Lung. Slice 150/260. CT image. 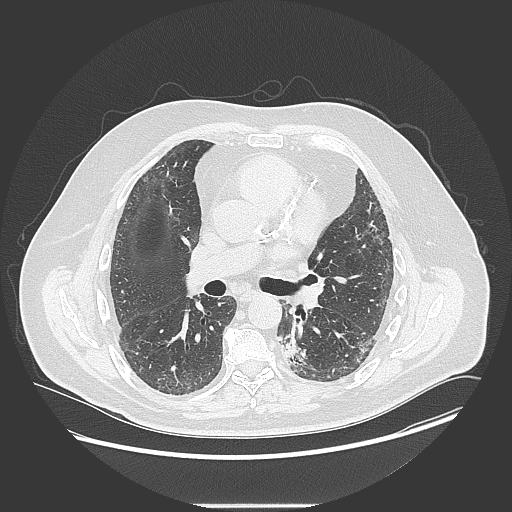 The lung tumor is located at x1=277 y1=299 x2=317 y2=375.